Slice index 59
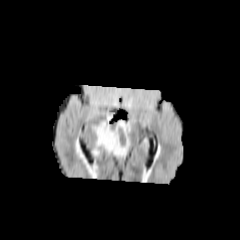
FLAIR magnetic resonance.
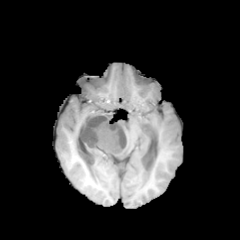
T1-weighted MRI of the same slice.
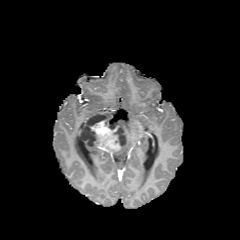
Post-contrast T1-weighted MRI of the same slice.
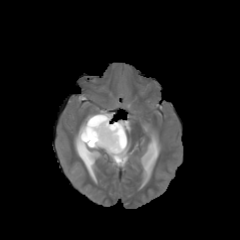
Same slice, T2-weighted MR.
Enhancing tumor — box(89, 119, 121, 150).
Non-enhancing tumor core — box(80, 113, 129, 152).
Edema — box(108, 145, 128, 158).